CT scan slice
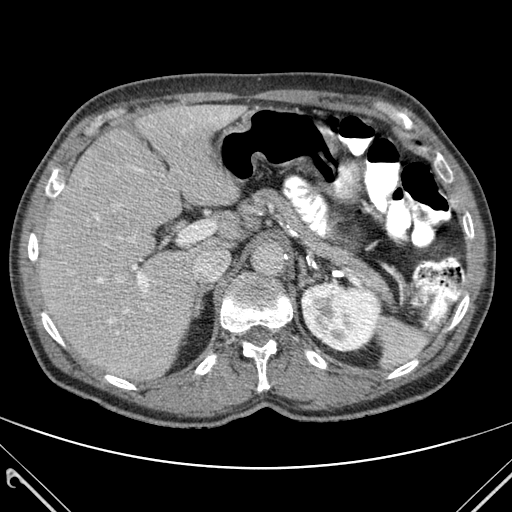
Liver: (x1=40, y1=105, x2=247, y2=384), (x1=215, y1=211, x2=238, y2=237), (x1=202, y1=238, x2=230, y2=250).
Kidney: (x1=302, y1=284, x2=379, y2=350).
Bone: (x1=105, y1=375, x2=135, y2=389), (x1=388, y1=361, x2=417, y2=378), (x1=42, y1=313, x2=63, y2=344), (x1=195, y1=355, x2=215, y2=374), (x1=463, y1=213, x2=473, y2=237), (x1=28, y1=233, x2=37, y2=260), (x1=435, y1=153, x2=451, y2=181), (x1=46, y1=169, x2=63, y2=198), (x1=243, y1=340, x2=276, y2=390), (x1=306, y1=351, x2=326, y2=368), (x1=221, y1=280, x2=292, y2=332), (x1=450, y1=296, x2=468, y2=327).